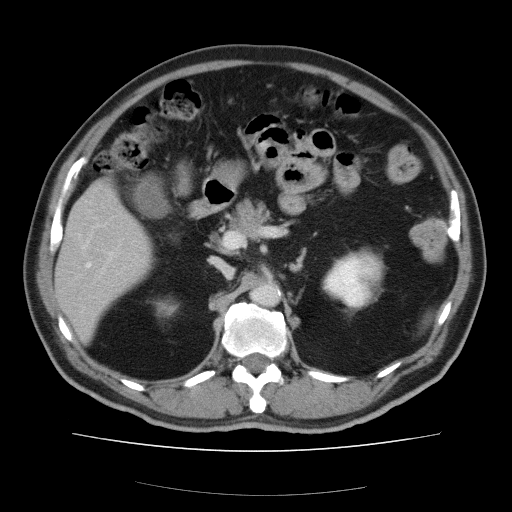
Abdomen; CT

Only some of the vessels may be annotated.
hepatic_vessel:
  - x1=92 y1=224 x2=101 y2=227
  - x1=86 y1=262 x2=89 y2=266
  - x1=81 y1=237 x2=88 y2=247